FLAIR magnetic resonance.
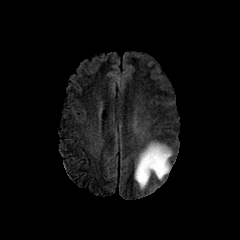
T1-weighted MR image.
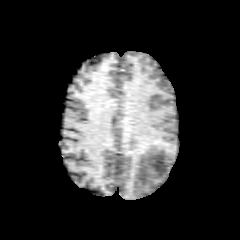
Post-contrast T1-weighted MR image.
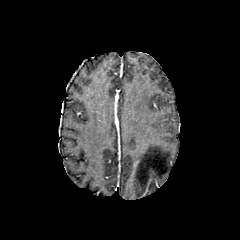
T2-weighted MR image.
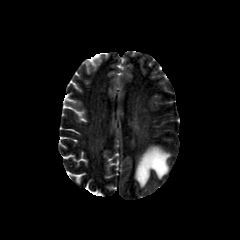
The edema is at bbox(134, 143, 171, 188).